Image width 360 mm; CT scan slice

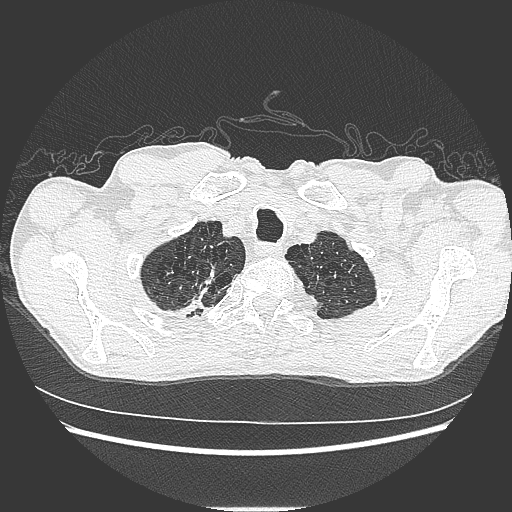 Lung tumor at (left=166, top=275, right=213, bottom=318).